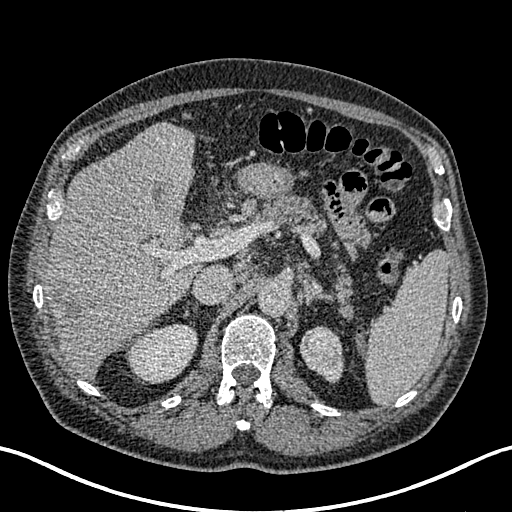
CT scan slice

Annotated regions:
* kidney: x1=300 y1=327 x2=342 y2=380, x1=129 y1=325 x2=196 y2=382
* liver lesion: x1=52 y1=284 x2=95 y2=325, x1=167 y1=234 x2=180 y2=243, x1=151 y1=180 x2=172 y2=200
* liver: x1=45 y1=124 x2=199 y2=377